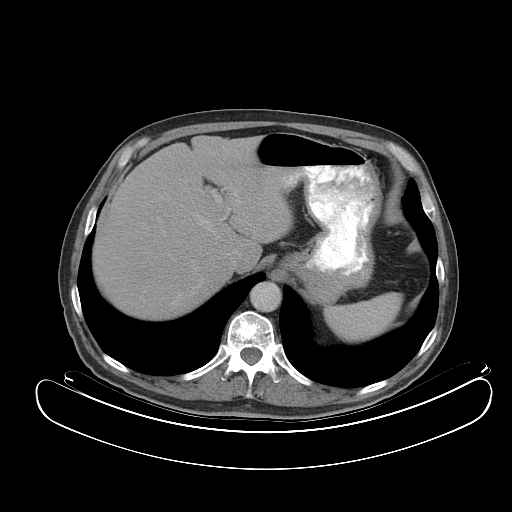 CT scan slice.
Segmented structures:
* spleen: bbox(326, 294, 400, 341)